Field of view 240 mm wide, 1.00 mm slice spacing; Brain; Slice 93 of 155
FLAIR magnetic resonance.
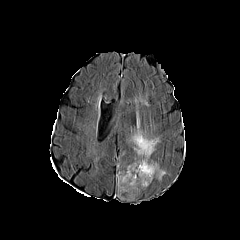
T1-weighted magnetic resonance.
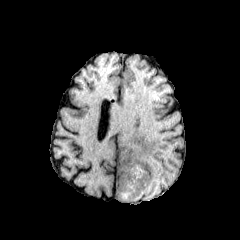
Post-contrast T1-weighted MR image.
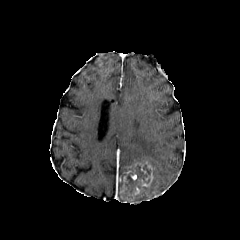
T2-weighted MRI.
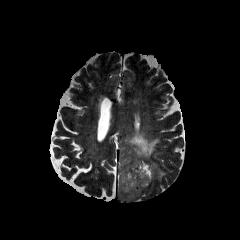
enhancing tumor: 118 160 154 201 | non-enhancing tumor core: 125 173 137 189, 135 165 148 183 | edema: 134 99 142 121, 127 124 158 160, 150 161 166 180